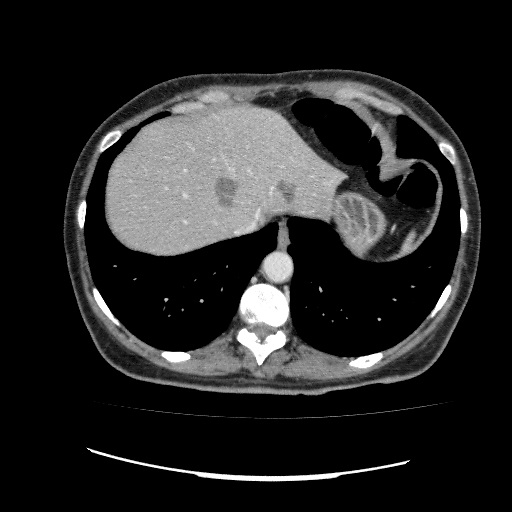 CT scan slice
hepatic lesion: <box>276,179,295,203</box>, <box>215,177,238,209</box> | liver: <box>105,105,347,257</box>